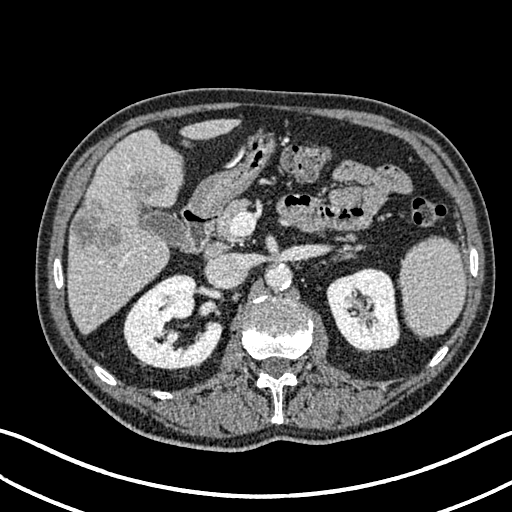 Liver. 512x512 px. CT image. Kidney = (x1=327, y1=269, x2=398, y2=349), (x1=124, y1=276, x2=221, y2=368), (x1=201, y1=302, x2=214, y2=314).
Liver = (x1=182, y1=119, x2=238, y2=138), (x1=69, y1=130, x2=182, y2=333).
Liver lesion = (x1=129, y1=172, x2=164, y2=198), (x1=72, y1=203, x2=121, y2=250).